Slice index 21. MRI. 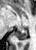
The posterior hippocampus is located at {"x1": 12, "y1": 30, "x2": 27, "y2": 40}.